Image size 512x512, Slice 490/771, CT 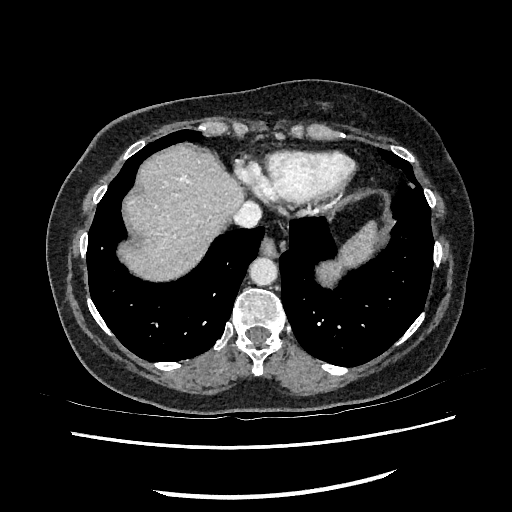

Liver at <bbox>123, 146, 242, 279</bbox>.